Brain. Slice 89 of 155. Image width 240 mm.
FLAIR MR image.
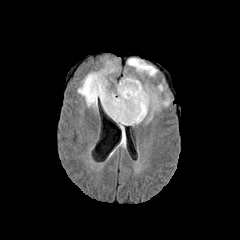
T1-weighted MR.
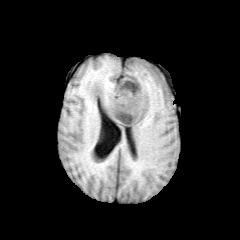
Post-contrast T1-weighted MR image.
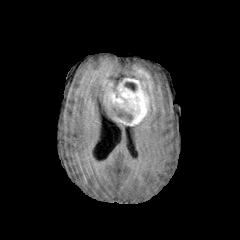
T2-weighted MRI.
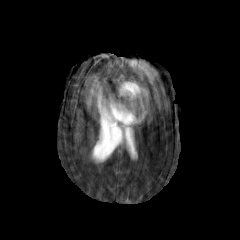
2 non-enhancing tumor core regions are located at region(124, 82, 137, 91); region(111, 106, 132, 121). 3 edema regions are located at region(77, 61, 125, 147); region(147, 109, 153, 121); region(126, 58, 169, 109). 2 enhancing tumor regions are bounded by region(103, 77, 153, 125); region(136, 69, 149, 79).